Image size 240x240.
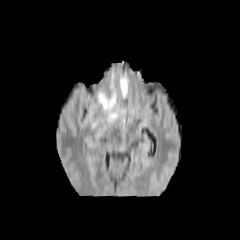
FLAIR MR.
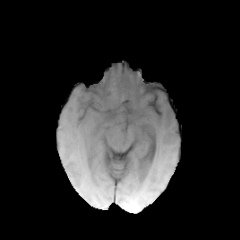
T1-weighted MR of the same slice.
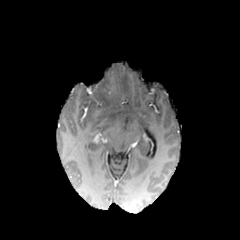
Post-contrast T1-weighted MRI of the same slice.
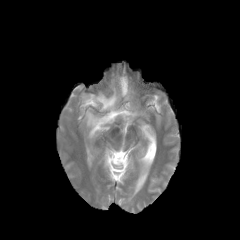
T2-weighted MR.
edema: box(119, 76, 127, 97); box(88, 105, 120, 136) | non-enhancing tumor core: box(81, 84, 114, 108)